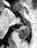 MRI slice, Medial temporal lobe, 37x48 px
The posterior hippocampus is bounded by (x1=18, y1=21, x2=30, y2=37).